FLAIR MRI.
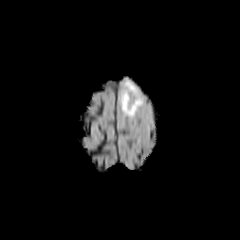
T1-weighted magnetic resonance.
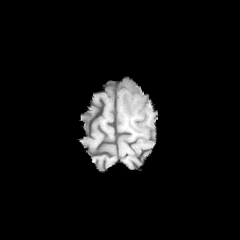
Post-contrast T1-weighted MR.
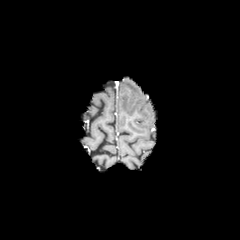
T2-weighted MRI.
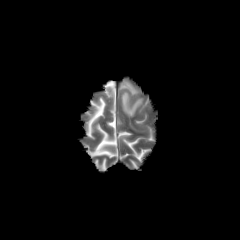
Brain; Image size 240x240
edema:
  - bbox=[121, 93, 142, 116]
  - bbox=[125, 82, 137, 93]